Slice 75/155
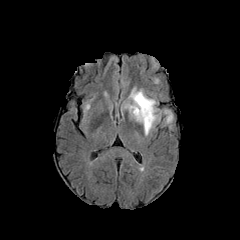
FLAIR magnetic resonance.
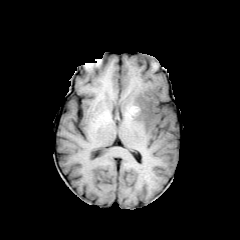
T1-weighted MR.
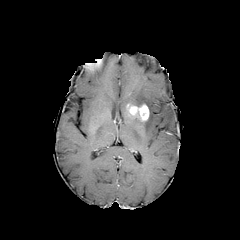
Post-contrast T1-weighted MR of the same slice.
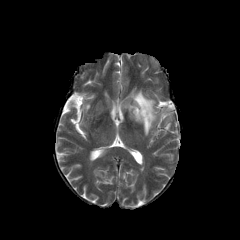
T2-weighted MR image.
Segmented structures:
* edema: (x1=162, y1=110, x2=172, y2=124), (x1=129, y1=89, x2=156, y2=135)
* enhancing tumor: (x1=126, y1=104, x2=149, y2=121)